Slice 616/722. Abdomen. CT scan slice.
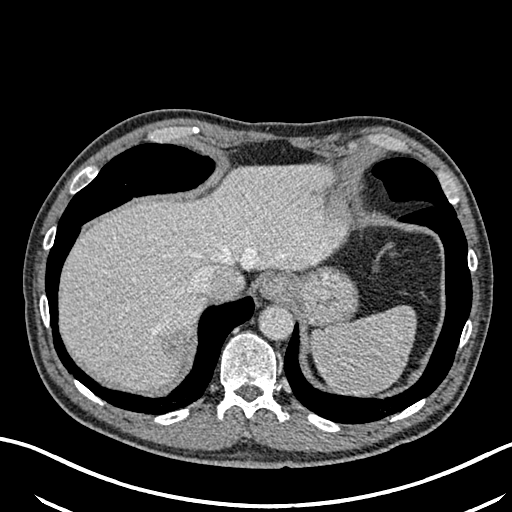

liver lesion: [157, 331, 184, 356] | liver: [59, 163, 345, 388]